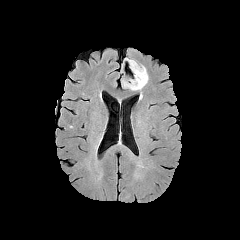
FLAIR MR image.
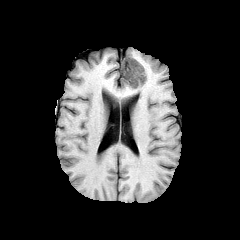
T1-weighted MRI.
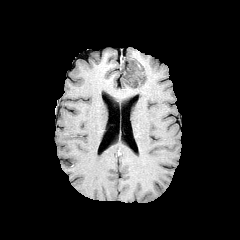
Same slice, post-contrast T1-weighted magnetic resonance.
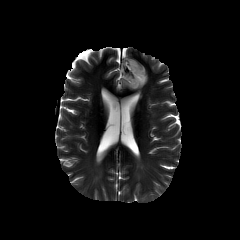
T2-weighted magnetic resonance.
Edema = rect(124, 64, 133, 78); rect(121, 62, 148, 97).
Non-enhancing tumor core = rect(124, 62, 144, 88).